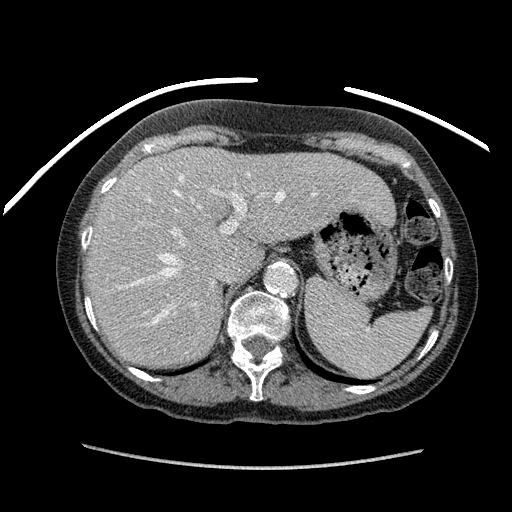

CT image.

Liver: box(87, 147, 394, 367).